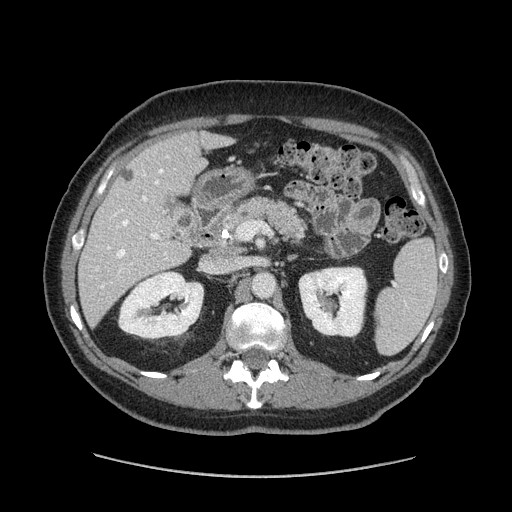
CT slice.

pancreas:
  - [x1=225, y1=197, x2=305, y2=241]